Abdomen | CT slice
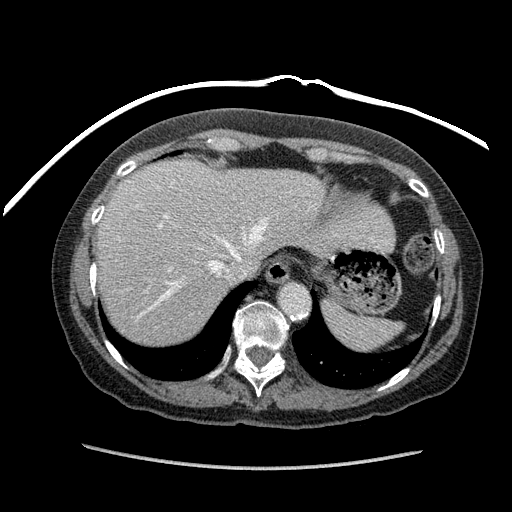
liver:
  - [95,160,393,346]